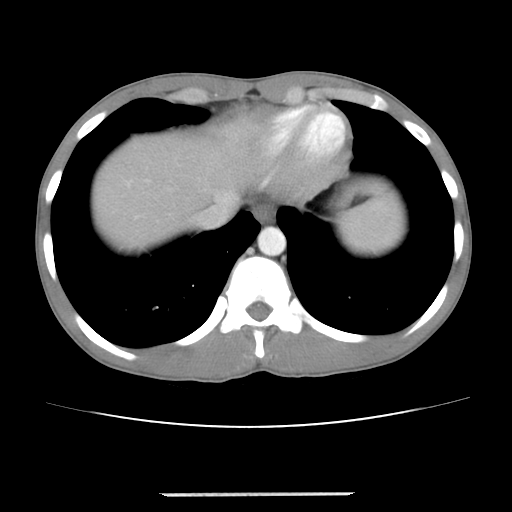 CT
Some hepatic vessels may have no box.
Hepatic vessel at x1=206, y1=193, x2=232, y2=223.